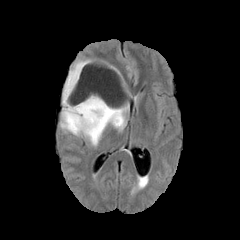
FLAIR MR.
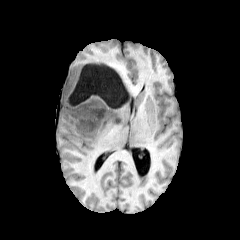
T1-weighted MR.
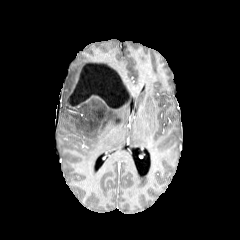
Same slice, post-contrast T1-weighted MR.
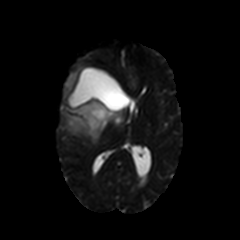
T2-weighted magnetic resonance.
Image size 240x240
Non-enhancing tumor core: bbox=[74, 105, 106, 129]; bbox=[74, 70, 125, 109].
Edema: bbox=[60, 58, 129, 145].